Field of view 404x404 mm, CT, 512x512, Slice index 71 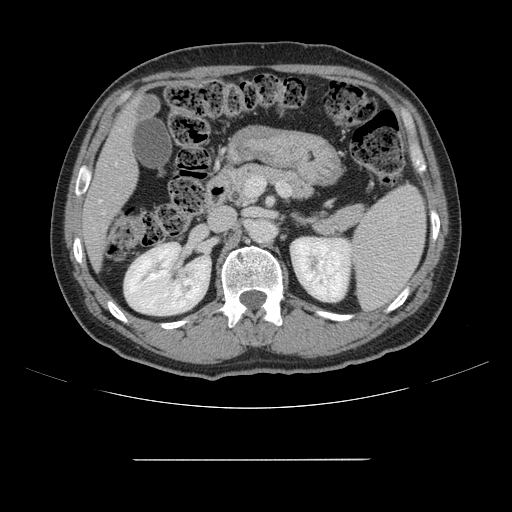

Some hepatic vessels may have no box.
2 hepatic vessel regions appear at left=102, top=211, right=104, bottom=213; left=115, top=162, right=116, bottom=165.